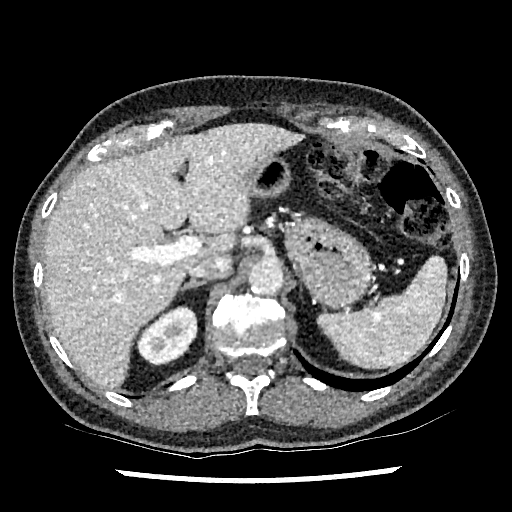

512x512 px; Computed tomography; Abdomen
Kidney at (139,309,196,363).
Liver at (44,123,303,388).